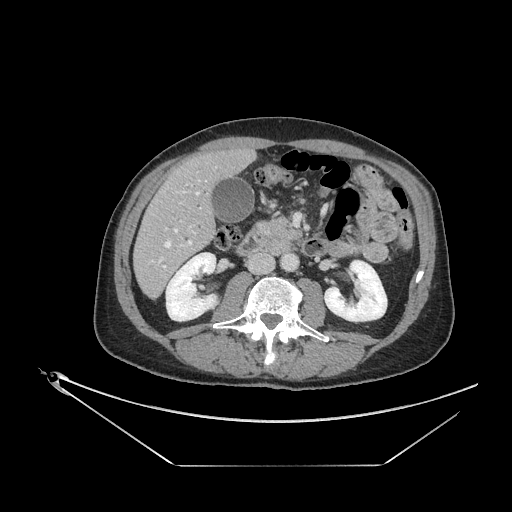 Computed tomography

pancreatic_tumor:
  - <box>272,227,291,245</box>
pancreas:
  - <box>255,218,301,244</box>